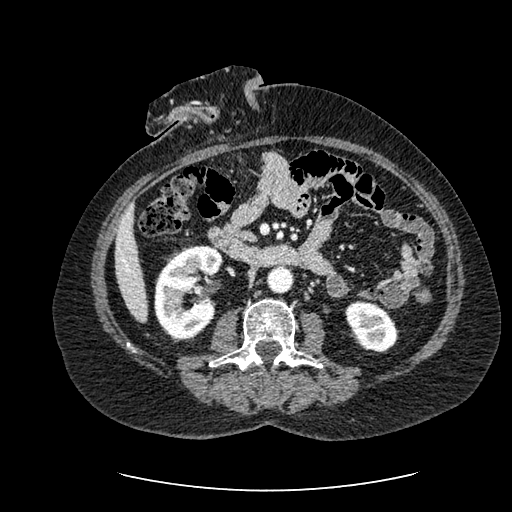 CT slice

<segmentation>
  <kidney>region(346, 302, 396, 351); region(155, 246, 221, 338)</kidney>
  <liver>region(116, 203, 147, 322)</liver>
</segmentation>